Pelvis. Slice index 35. CT. 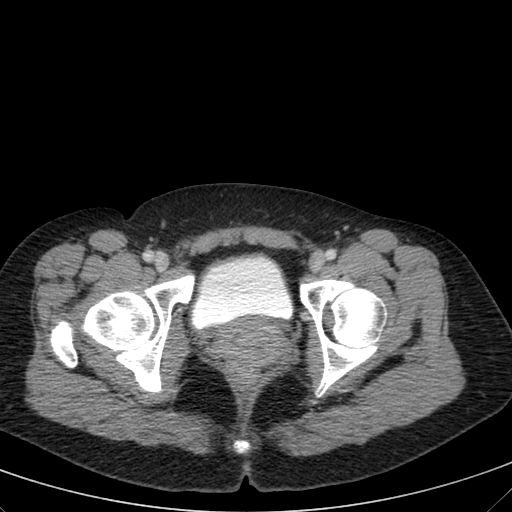
Urinary bladder: bounding box bbox(192, 259, 292, 329).